CT slice; Slice 52/111; 512x512 px

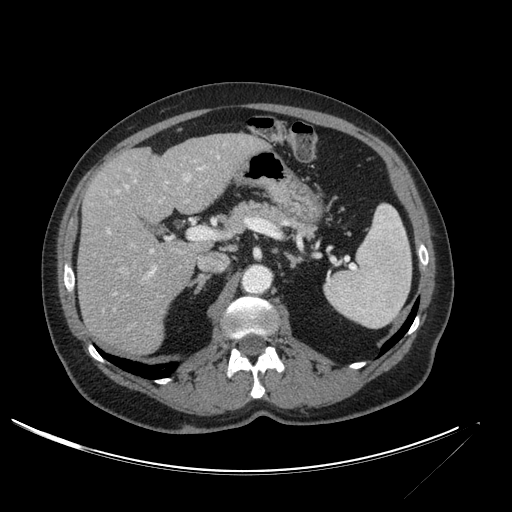

liver:
  - [78, 134, 270, 353]